Slice 121/155. Head. Image size 240x240.
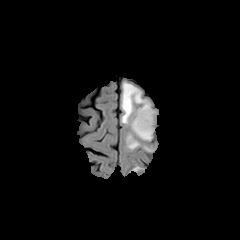
FLAIR MRI.
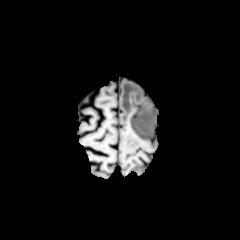
T1-weighted MR.
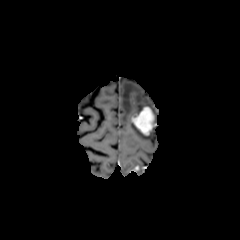
Post-contrast T1-weighted MRI.
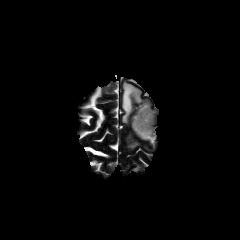
T2-weighted MRI.
• enhancing tumor: (left=131, top=106, right=155, bottom=135)
• edema: (left=121, top=82, right=150, bottom=124), (left=127, top=135, right=139, bottom=149), (left=131, top=123, right=152, bottom=140)